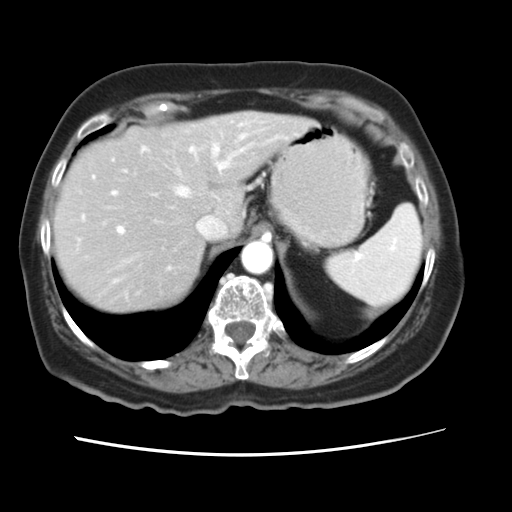
CT image
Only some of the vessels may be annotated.
Hepatic vessel at bbox=[141, 146, 148, 152]; bbox=[189, 147, 200, 157]; bbox=[240, 133, 246, 138]; bbox=[215, 145, 248, 170]; bbox=[176, 186, 189, 196]; bbox=[211, 144, 218, 156]; bbox=[82, 216, 83, 220]; bbox=[93, 176, 94, 178]; bbox=[78, 239, 80, 240]; bbox=[123, 170, 126, 171]; bbox=[117, 227, 123, 233]; bbox=[112, 191, 116, 194]; bbox=[239, 122, 247, 126].